Field of view 457x457 mm, Computed tomography
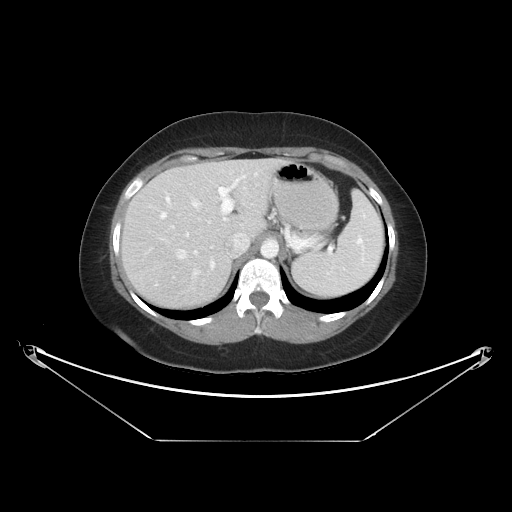 <segmentation>
  <pancreas>box=[298, 228, 312, 235]</pancreas>
</segmentation>